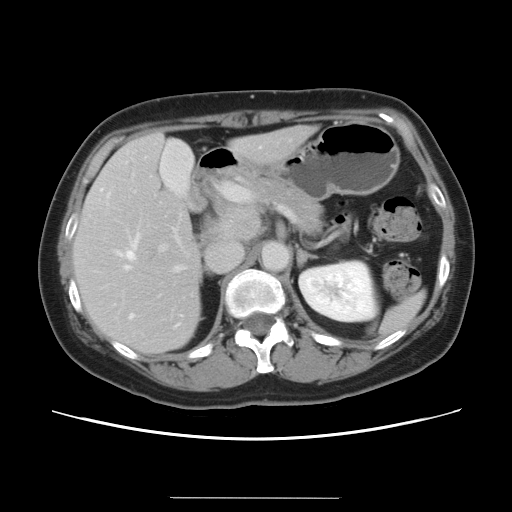

CT slice
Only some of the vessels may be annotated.
Liver tumor: (left=212, top=209, right=260, bottom=238).
Hepatic vessel: (left=159, top=245, right=165, bottom=250), (left=174, top=267, right=182, bottom=270), (left=100, top=189, right=102, bottom=190), (left=107, top=194, right=109, bottom=196), (left=175, top=324, right=178, bottom=326), (left=125, top=266, right=129, bottom=269), (left=129, top=314, right=132, bottom=318), (left=222, top=185, right=249, bottom=201), (left=173, top=228, right=179, bottom=243), (left=117, top=230, right=139, bottom=260).